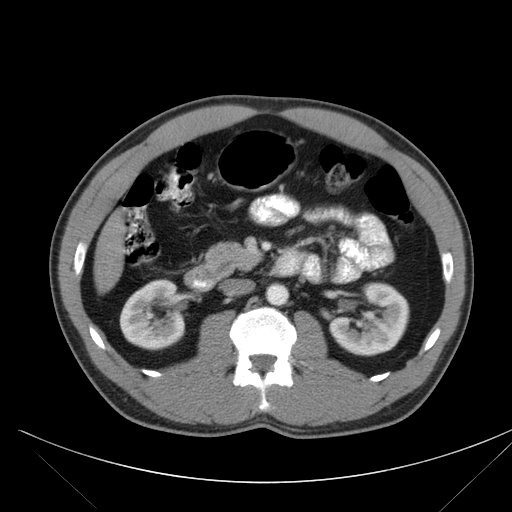

CT slice
The pancreas is bounded by 203:239:245:271.